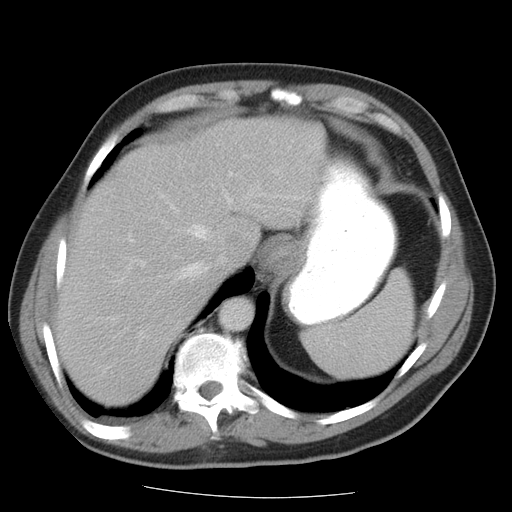

Liver. CT. 512x512 px. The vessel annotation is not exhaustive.
<segmentation partial="true">
  <liver_tumor>bbox=[222, 228, 254, 263]</liver_tumor>
  <hepatic_vessel shown="15" total="16">bbox=[189, 225, 208, 239]; bbox=[180, 264, 209, 278]; bbox=[161, 195, 165, 197]; bbox=[229, 172, 232, 175]; bbox=[249, 192, 252, 194]; bbox=[260, 193, 263, 195]; bbox=[132, 259, 133, 262]; bbox=[244, 155, 246, 156]; bbox=[219, 255, 223, 260]; bbox=[128, 236, 133, 241]; bbox=[285, 196, 309, 201]; bbox=[258, 182, 259, 187]; bbox=[226, 195, 232, 208]; bbox=[170, 204, 175, 209]; bbox=[141, 261, 145, 266]</hepatic_vessel>
</segmentation>